Computed tomography | Slice 422 of 677 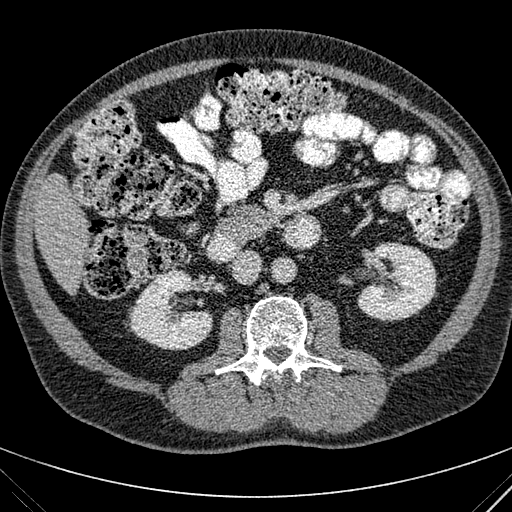
<segmentation>
  <liver>[x1=35, y1=175, x2=87, y2=293]</liver>
  <kidney>[x1=131, y1=269, x2=212, y2=349], [x1=358, y1=243, x2=435, y2=320]</kidney>
</segmentation>